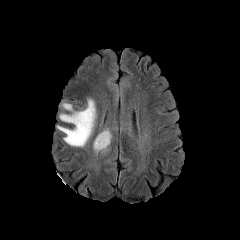
FLAIR MRI.
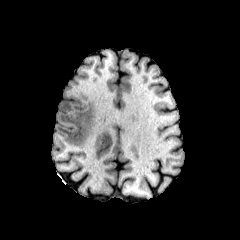
T1-weighted MRI.
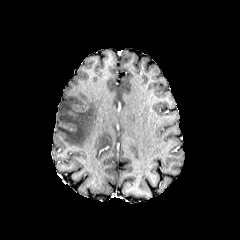
Post-contrast T1-weighted MR image.
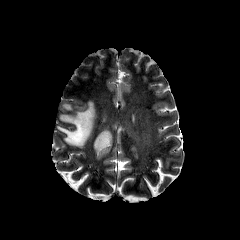
T2-weighted MRI.
Brain
edema: box(62, 103, 73, 113); box(93, 129, 111, 154); box(58, 99, 96, 147)